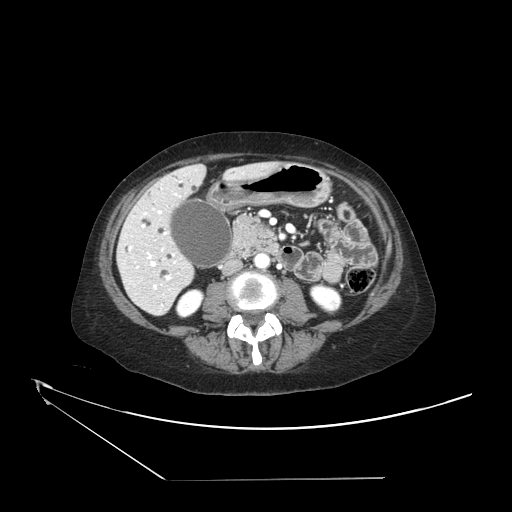
CT slice
Pancreas — <box>233,216,278,257</box>.
Pancreatic tumor — <box>260,228,271,235</box>.